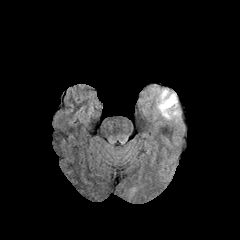
FLAIR MR image.
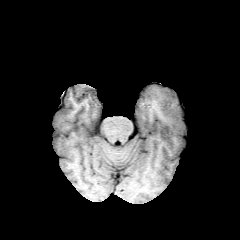
T1-weighted magnetic resonance.
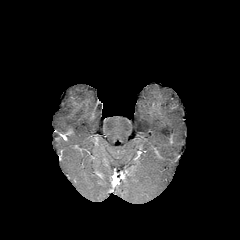
Post-contrast T1-weighted MRI.
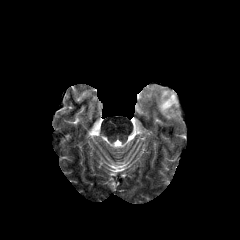
T2-weighted MRI.
Image size 240x240.
Segmented structures:
• edema: 139,84,184,131